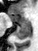 Medial temporal lobe. MRI slice. Segmented structures:
• anterior hippocampus: box=[19, 18, 30, 25]; box=[9, 16, 16, 21]
• posterior hippocampus: box=[15, 26, 30, 39]